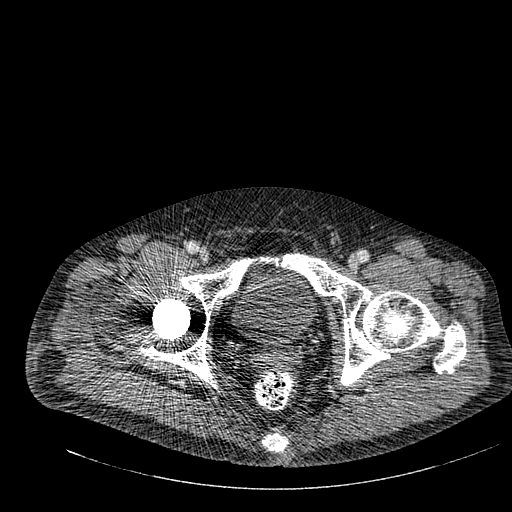
Computed tomography | Lower abdomen | Image size 512x512

Annotated regions:
* urinary bladder: x1=231 y1=253 x2=317 y2=349